Brain.
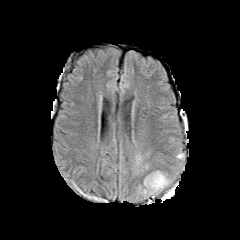
FLAIR magnetic resonance.
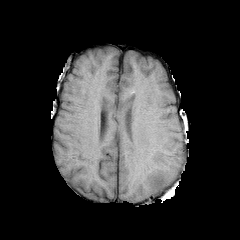
T1-weighted MR.
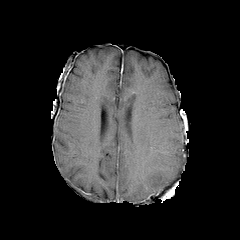
Post-contrast T1-weighted MR image.
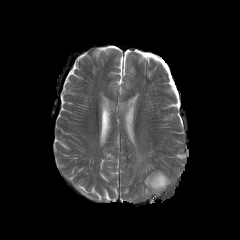
T2-weighted MR image.
Findings:
- edema: 143:170:170:197